Field of view 240x240 mm
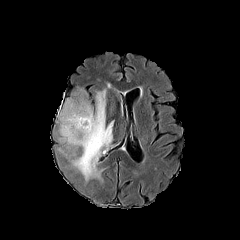
FLAIR MRI.
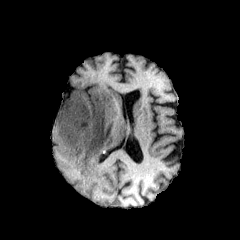
T1-weighted magnetic resonance.
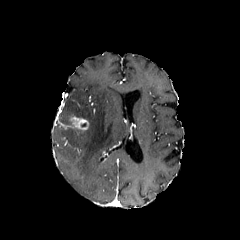
Post-contrast T1-weighted MR.
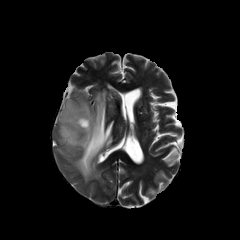
T2-weighted MRI of the same slice.
Edema: bounding box 56, 84, 113, 182.
Enhancing tumor: bounding box 68, 114, 89, 134.